CT image. Image size 512x512.
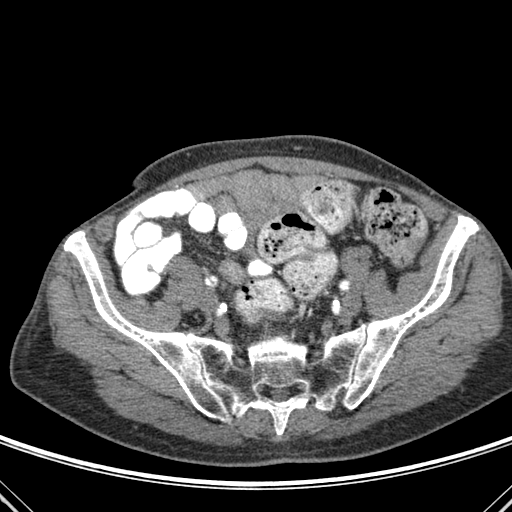
Bone — region(64, 215, 478, 434).